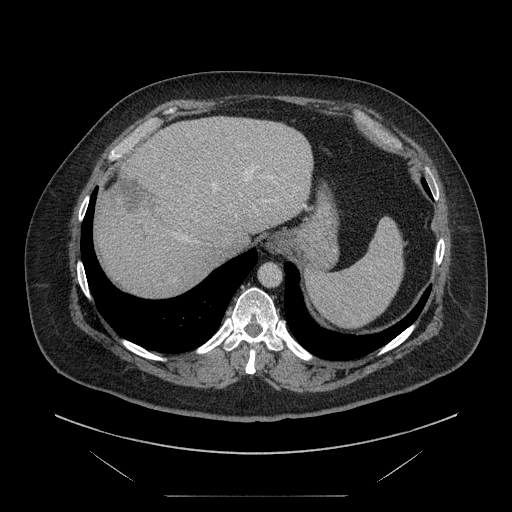 CT slice | 512x512
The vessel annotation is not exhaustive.
Hepatic vessel = [172, 231, 197, 242], [241, 163, 259, 183], [258, 175, 262, 177].
Liver tumor = [110, 175, 157, 216].